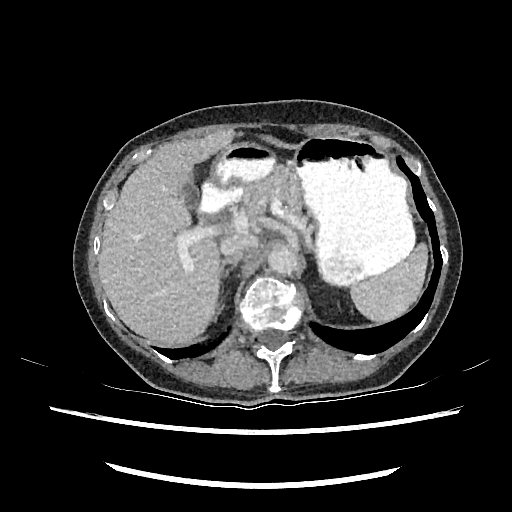 CT slice | Liver

liver: 268 137 296 147, 99 128 233 343